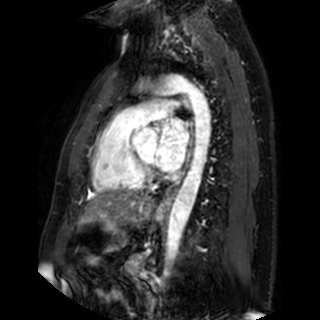
MRI; Image size 320x320; Cardiac
Segmented structures:
- left atrium: (x1=155, y1=118, x2=188, y2=171)